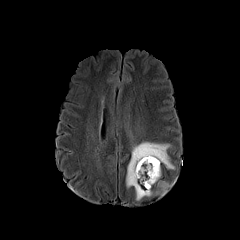
FLAIR MRI.
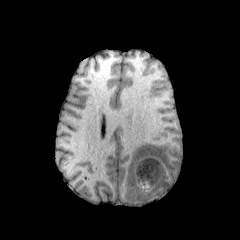
Same slice, T1-weighted MR.
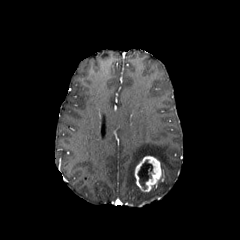
Post-contrast T1-weighted magnetic resonance.
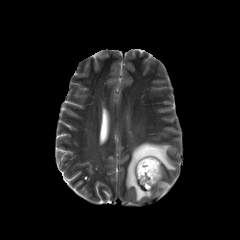
T2-weighted magnetic resonance.
Image size 240x240, Brain
2 edema regions are bounded by (x1=126, y1=141, x2=174, y2=200), (x1=160, y1=182, x2=170, y2=195). The enhancing tumor is at (x1=133, y1=155, x2=163, y2=192). The non-enhancing tumor core lies within (x1=138, y1=162, x2=152, y2=184).